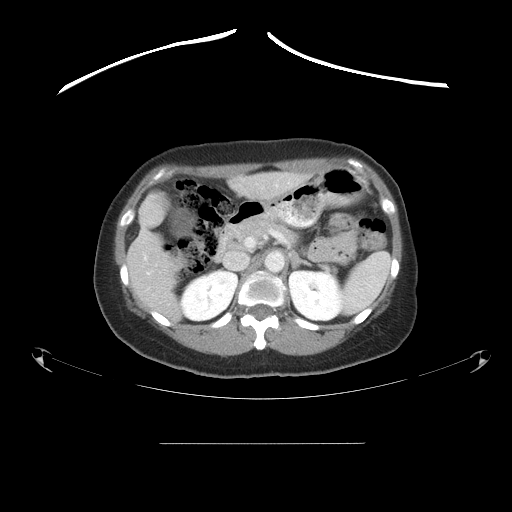

CT image
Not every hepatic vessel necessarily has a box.
Hepatic vessel at x1=146, y1=272, x2=149, y2=274; x1=224, y1=253, x2=247, y2=269; x1=246, y1=238, x2=253, y2=246; x1=143, y1=254, x2=146, y2=260; x1=288, y1=184, x2=289, y2=186; x1=275, y1=185, x2=277, y2=186.
Liver tumor at x1=139, y1=192, x2=164, y2=227.